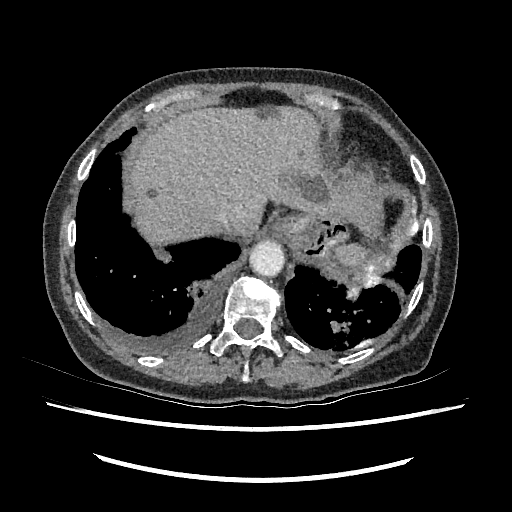
CT

{
  "liver_lesion": [
    "<box>147,188,155,198</box>",
    "<box>257,107,274,116</box>",
    "<box>286,170,329,202</box>"
  ],
  "liver": [
    "<box>132,107,347,245</box>"
  ]
}